Image size 512x512, Image width 700 mm, CT scan slice 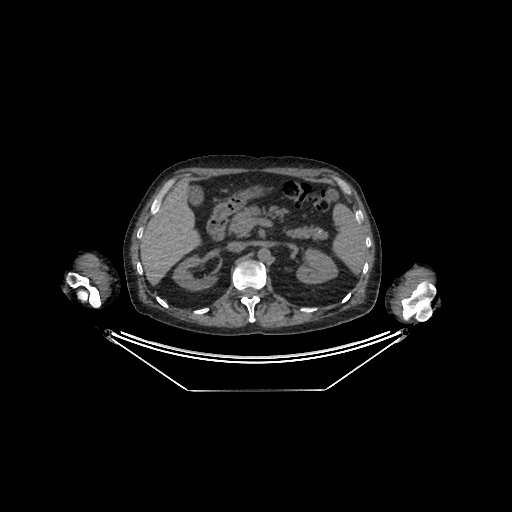
Kidney at x1=172 y1=254 x2=218 y2=290, x1=296 y1=248 x2=338 y2=284.
Liver at x1=140 y1=177 x2=200 y2=284.